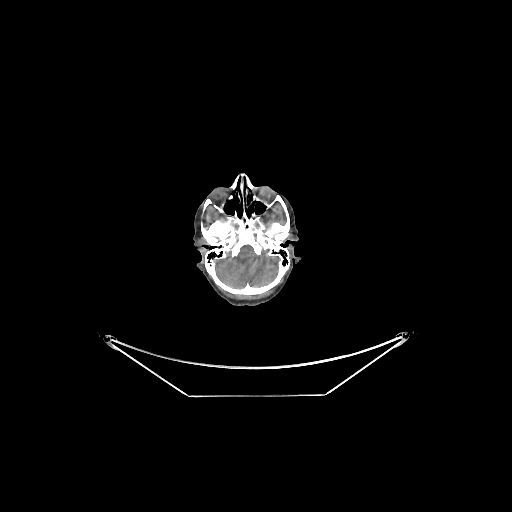
Head | 512x512 | Computed tomography
<segmentation>
  <brain>215:245:280:288</brain>
</segmentation>